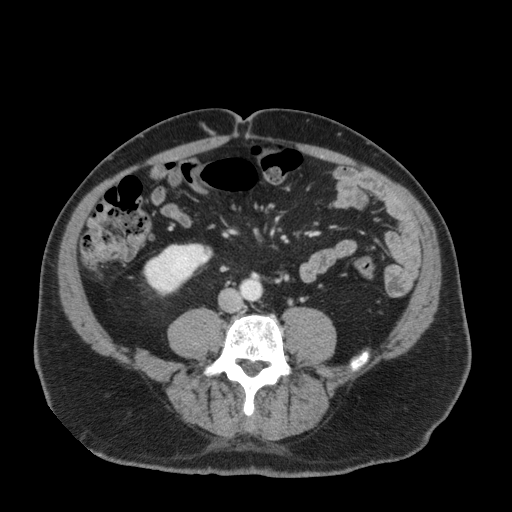

CT image; Abdomen
Segmented structures:
* kidney: {"x1": 146, "y1": 245, "x2": 210, "y2": 291}